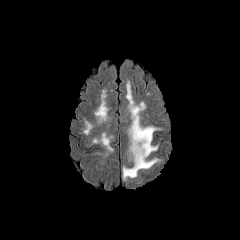
FLAIR MR.
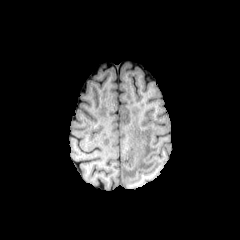
T1-weighted MR image of the same slice.
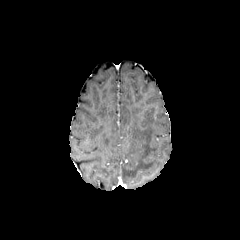
Post-contrast T1-weighted MR image.
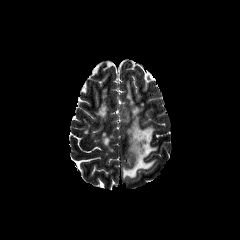
Same slice, T2-weighted magnetic resonance.
240x240; Head
Edema — region(84, 121, 92, 134); region(100, 134, 112, 151); region(94, 91, 106, 120); region(123, 82, 158, 179).